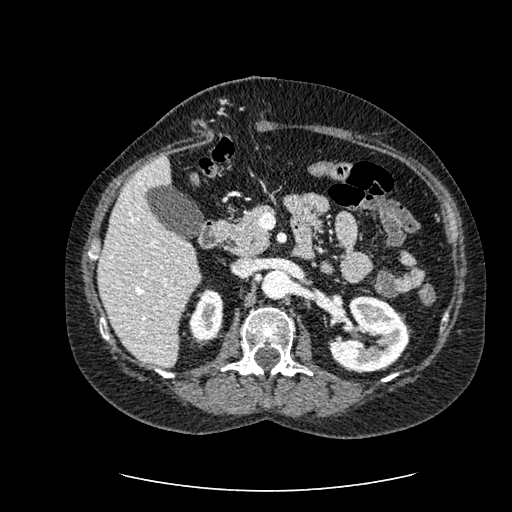

Image size 512x512; Abdomen; CT image
The liver appears at bbox(98, 157, 200, 366). 2 kidney regions appear at bbox(325, 296, 408, 371); bbox(190, 290, 222, 340).